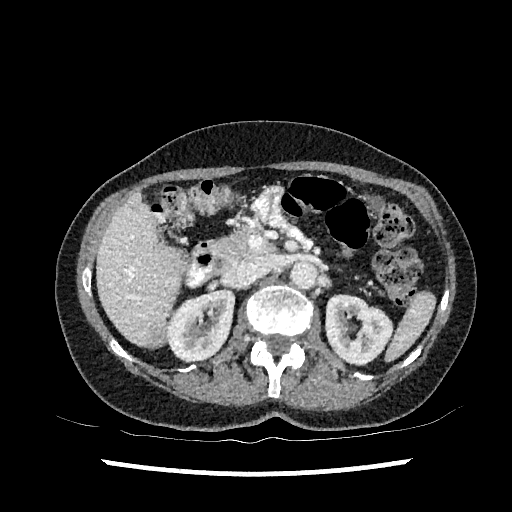
CT slice. Kidney: bounding box (left=167, top=291, right=234, bottom=360), (left=326, top=295, right=391, bottom=364).
Focal liver lesion: bounding box (left=150, top=330, right=162, bottom=343).
Liver: bounding box (left=97, top=192, right=181, bottom=346).